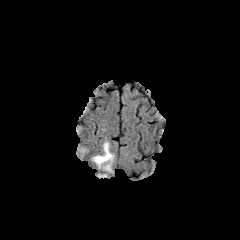
FLAIR MRI.
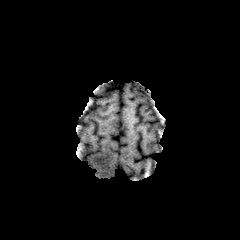
T1-weighted MR image.
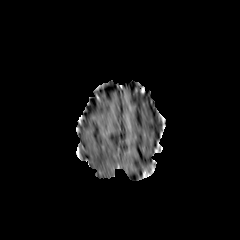
Post-contrast T1-weighted MR.
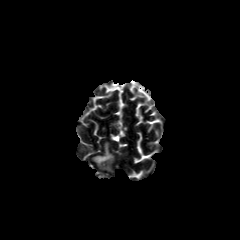
T2-weighted MR image.
Segmented structures:
• edema: rect(92, 142, 114, 171)